Liver. CT. 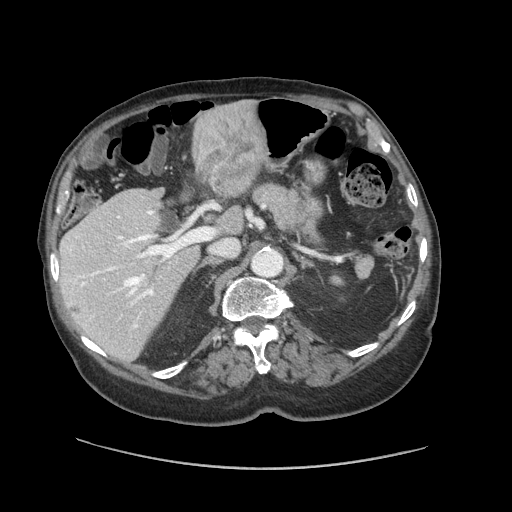
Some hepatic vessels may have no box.
The liver tumor is located at l=198, t=117, r=254, b=191. 5 hepatic vessel regions are bounded by l=142, t=228, r=214, b=257; l=149, t=291, r=151, b=292; l=210, t=239, r=238, b=255; l=134, t=235, r=149, b=239; l=124, t=274, r=144, b=290.